CT slice; Image size 512x512

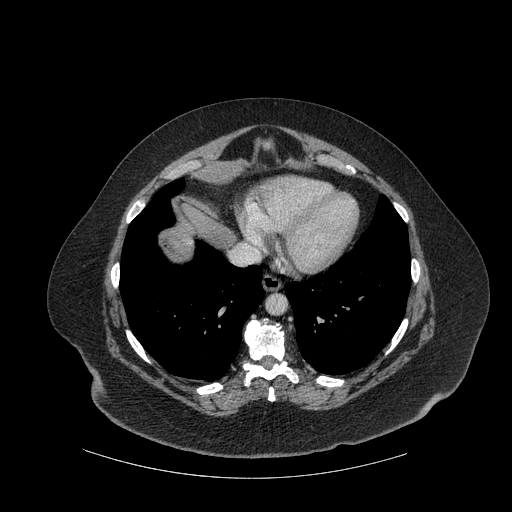

10 bone regions are bounded by bbox(126, 330, 149, 362); bbox(126, 201, 144, 222); bbox(386, 319, 407, 354); bbox(111, 263, 119, 287); bbox(268, 387, 274, 400); bbox(243, 320, 298, 385); bbox(197, 383, 222, 394); bbox(411, 259, 419, 282); bbox(394, 203, 408, 221); bbox(316, 376, 343, 386). 2 liver regions are bounded by bbox(179, 245, 192, 250); bbox(183, 204, 235, 247). 2 lung regions are located at bbox(285, 195, 410, 374); bbox(119, 179, 263, 380).